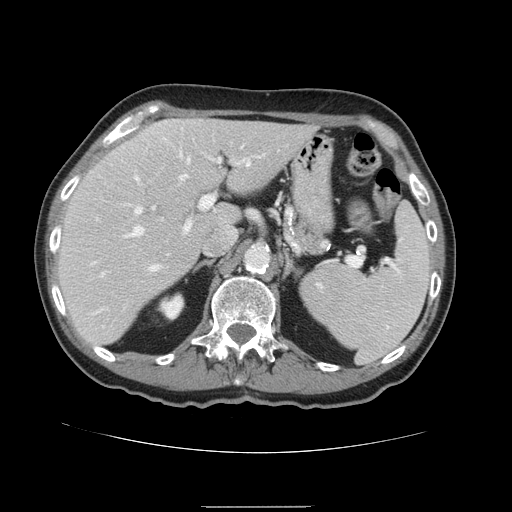
Computed tomography
Spleen at x1=301 y1=204 x2=431 y2=362.